240x240. Brain.
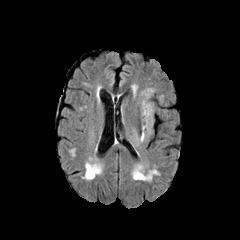
FLAIR MR image.
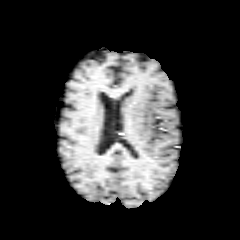
T1-weighted MR.
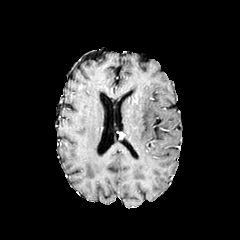
Same slice, post-contrast T1-weighted MR.
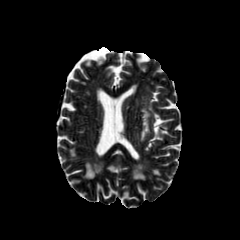
Same slice, T2-weighted MRI.
edema:
  - 140:101:152:141